512x512 px, Computed tomography

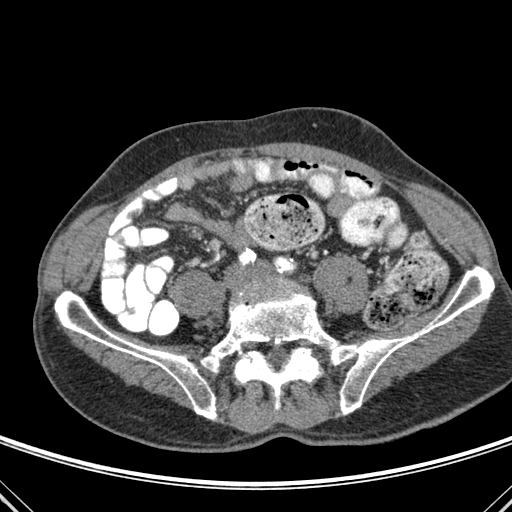
The bone lies within 55 266 494 419.